FLAIR MR.
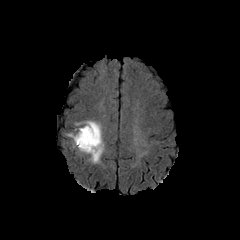
T1-weighted MR.
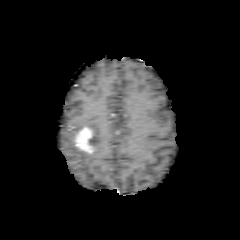
Post-contrast T1-weighted MRI.
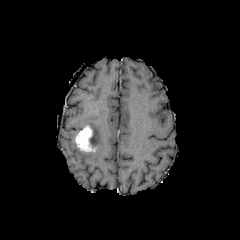
T2-weighted MR image.
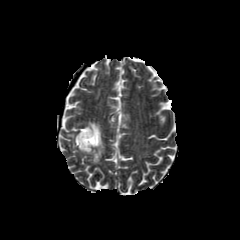
Brain
2 edema regions appear at (left=67, top=132, right=78, bottom=147), (left=82, top=121, right=103, bottom=163). The enhancing tumor is located at (left=75, top=125, right=97, bottom=152).